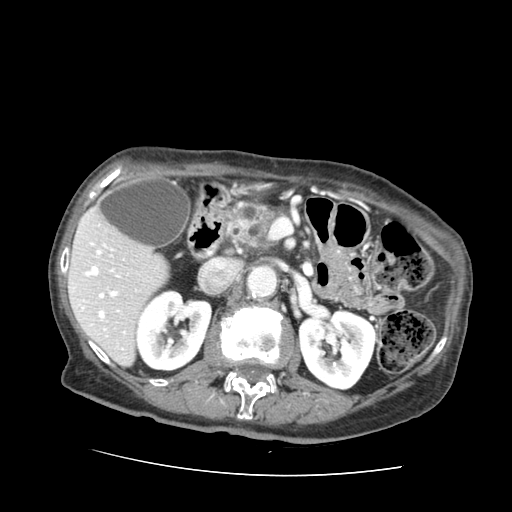 CT image
{"pancreas": ["223 198 277 254"]}